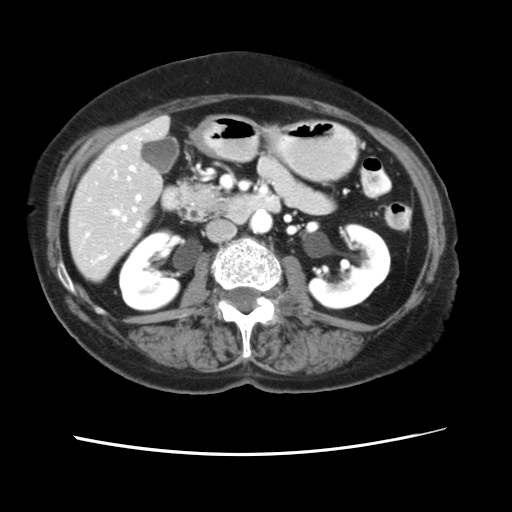

Computed tomography

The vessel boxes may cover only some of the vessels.
Findings:
• hepatic vessel: [x1=121, y1=146, x2=126, y2=148], [x1=132, y1=208, x2=136, y2=210], [x1=111, y1=210, x2=126, y2=221], [x1=137, y1=137, x2=140, y2=140], [x1=127, y1=177, x2=130, y2=179], [x1=144, y1=129, x2=148, y2=132], [x1=89, y1=199, x2=90, y2=201], [x1=91, y1=255, x2=107, y2=263], [x1=130, y1=222, x2=140, y2=233], [x1=85, y1=234, x2=88, y2=236], [x1=130, y1=166, x2=135, y2=171], [x1=136, y1=195, x2=139, y2=200], [x1=113, y1=172, x2=117, y2=178]